Slice 22/28; 35x56; Magnetic resonance 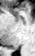

The posterior hippocampus appears at rect(12, 47, 17, 49).